CT scan slice 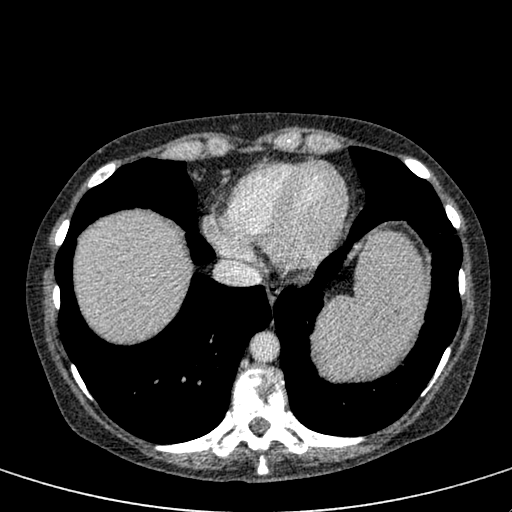
Annotated regions:
* liver: x1=75 y1=214 x2=188 y2=340